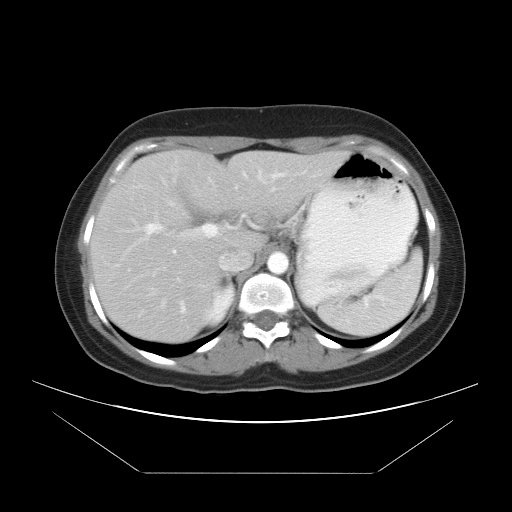

512x512 px | Computed tomography | Abdomen
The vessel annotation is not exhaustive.
Liver tumor — x1=186 y1=288 x2=197 y2=298.
Hepatic vessel — x1=259 y1=173 x2=260 y2=178, x1=227 y1=225 x2=228 y2=227, x1=172 y1=249 x2=176 y2=253, x1=180 y1=301 x2=185 y2=312, x1=181 y1=229 x2=196 y2=236, x1=144 y1=222 x2=162 y2=238, x1=202 y1=224 x2=217 y2=235.